512x512 px. Field of view 382 mm wide, 1.50 mm slice spacing. CT image. Liver.
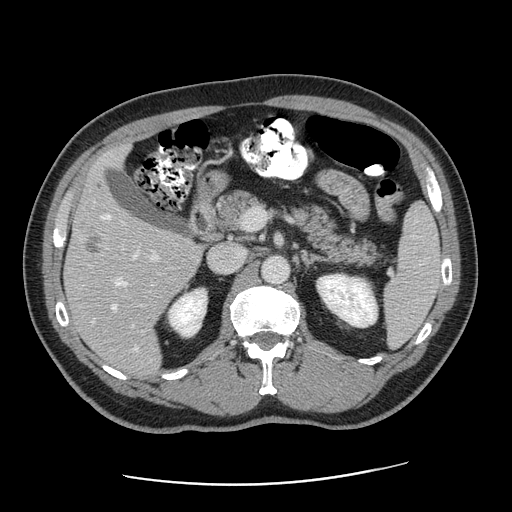

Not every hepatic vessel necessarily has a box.
{
  "hepatic_vessel": [
    "(211,245,246,271)",
    "(101,215,110,218)",
    "(150,251,157,259)",
    "(135,251,139,255)",
    "(116,278,127,285)",
    "(113,305,116,309)",
    "(93,320,94,322)"
  ],
  "liver_tumor": [
    "(81,227,108,257)",
    "(94,181,104,191)"
  ]
}